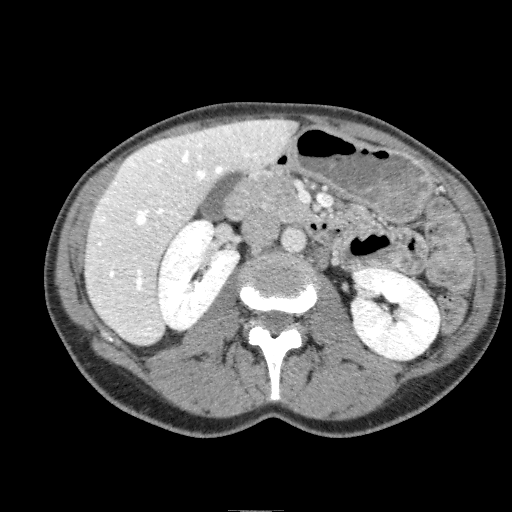

Abdomen. CT scan slice.

Liver: bounding box (left=83, top=118, right=294, bottom=344).
Kidney: bounding box (left=352, top=268, right=439, bottom=359), (left=158, top=221, right=238, bottom=329).
Hepatic lesion: bounding box (left=286, top=121, right=297, bottom=133).